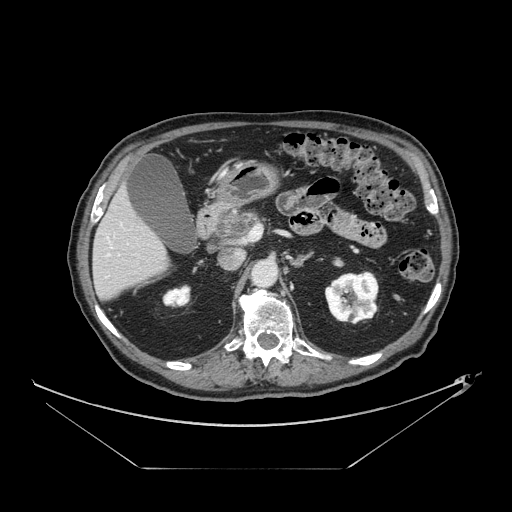

Abdomen; CT scan slice

Pancreas = l=219, t=213, r=258, b=238.
Pancreatic tumor = l=234, t=221, r=245, b=232.